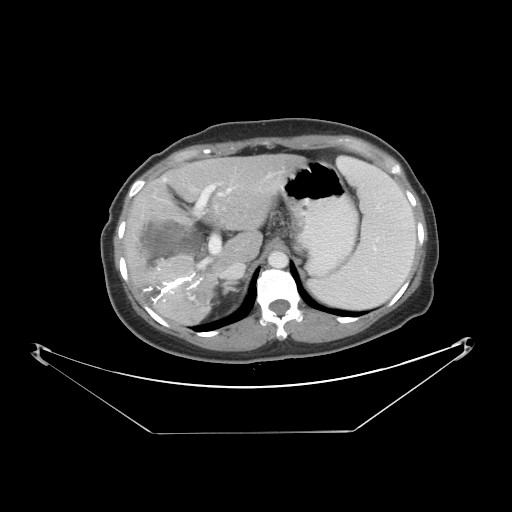
Abdomen, CT slice
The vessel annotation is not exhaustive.
Hepatic vessel: bounding box <bbox>211, 235, 218, 251</bbox>, <bbox>218, 194, 222, 195</bbox>, <bbox>196, 184, 217, 213</bbox>, <bbox>227, 189, 230, 192</bbox>, <bbox>251, 178, 274, 192</bbox>.
Liver tumor: bounding box <bbox>140, 263, 217, 320</bbox>.